Computed tomography; Slice index 33; 512x512
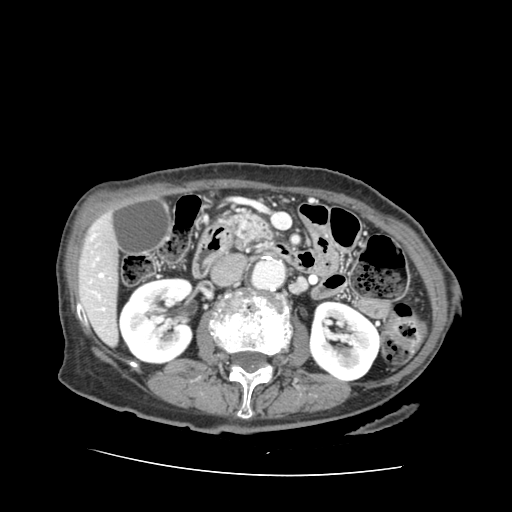

The pancreatic tumor is located at (234, 221, 266, 242). The pancreas lies within (218, 208, 278, 244).